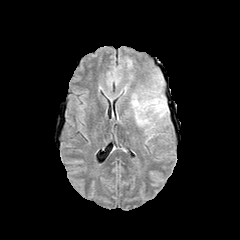
FLAIR MR image.
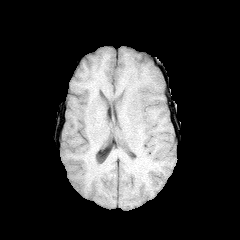
T1-weighted MR.
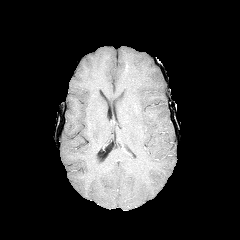
Post-contrast T1-weighted MR.
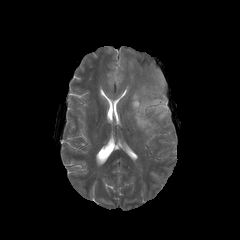
T2-weighted MRI.
240x240 px.
• edema: (x1=131, y1=86, x2=168, y2=131)